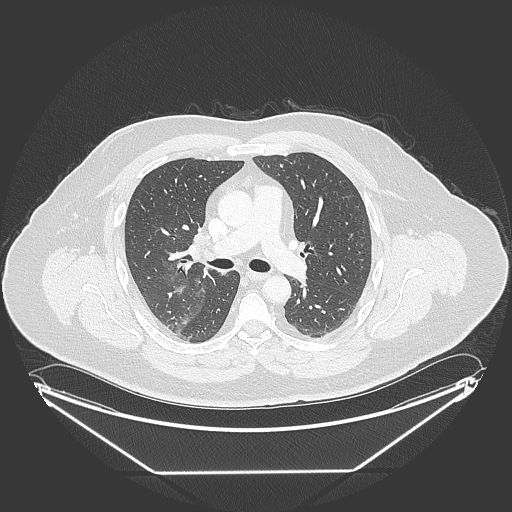
Chest, CT

Lung tumor at <bbox>174, 284, 186, 294</bbox>.